512x512 px, Computed tomography

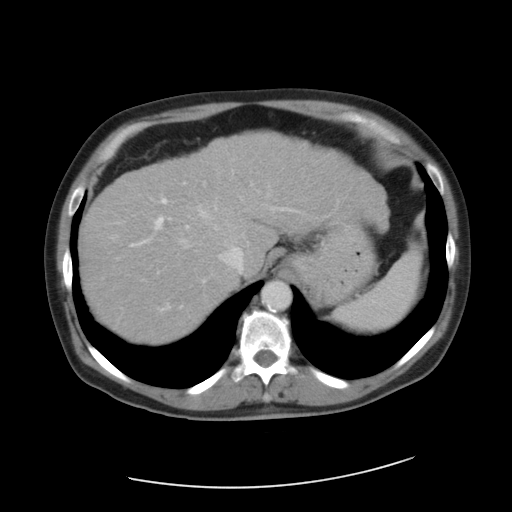 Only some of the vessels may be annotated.
partial: true
hepatic_vessel:
  # 15 of 19 shown
  - left=231, top=169, right=233, bottom=173
  - left=214, top=225, right=218, bottom=230
  - left=116, top=222, right=119, bottom=223
  - left=159, top=304, right=169, bottom=311
  - left=224, top=241, right=226, bottom=244
  - left=271, top=207, right=295, bottom=211
  - left=185, top=225, right=188, bottom=229
  - left=130, top=238, right=150, bottom=246
  - left=214, top=204, right=216, bottom=209
  - left=202, top=279, right=205, bottom=281
  - left=179, top=239, right=189, bottom=247
  - left=198, top=205, right=211, bottom=219
  - left=203, top=182, right=205, bottom=184
  - left=161, top=198, right=166, bottom=203
  - left=154, top=216, right=163, bottom=229